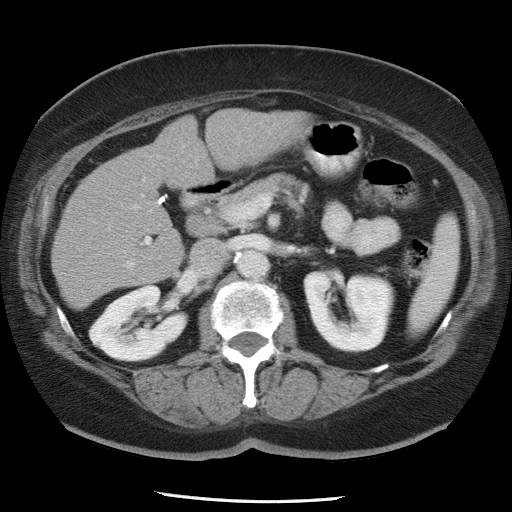 Liver | CT image
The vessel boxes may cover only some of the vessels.
Hepatic vessel: 145 237 150 243.